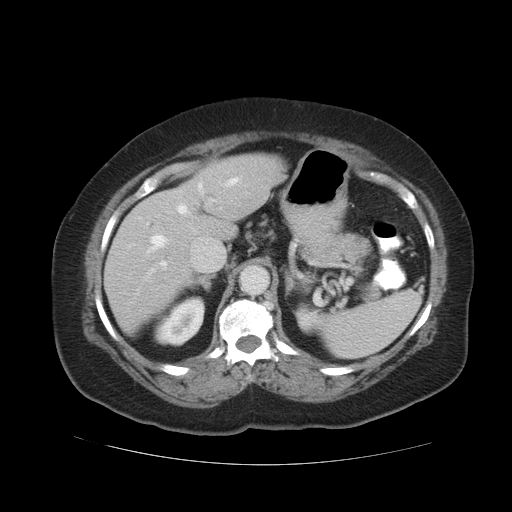

Abdomen, Computed tomography
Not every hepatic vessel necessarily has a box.
6 hepatic vessel regions are bounded by (left=150, top=236, right=164, bottom=250), (left=178, top=206, right=186, bottom=213), (left=211, top=199, right=215, bottom=201), (left=228, top=178, right=236, bottom=185), (left=198, top=182, right=203, bottom=192), (left=161, top=262, right=165, bottom=266).